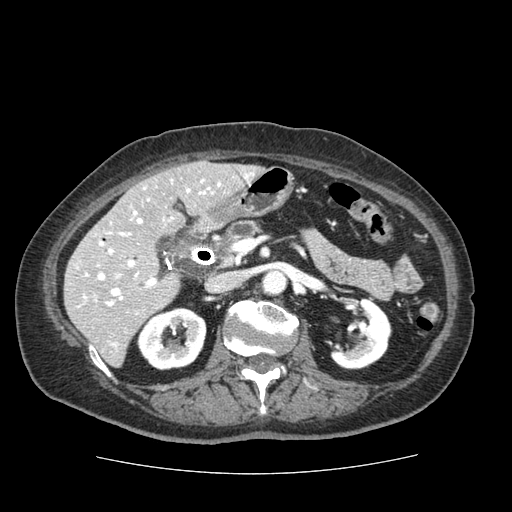

512x512. Abdomen. CT slice. 2 pancreas regions appear at x1=226, y1=222, x2=258, y2=244; x1=222, y1=250, x2=235, y2=265.